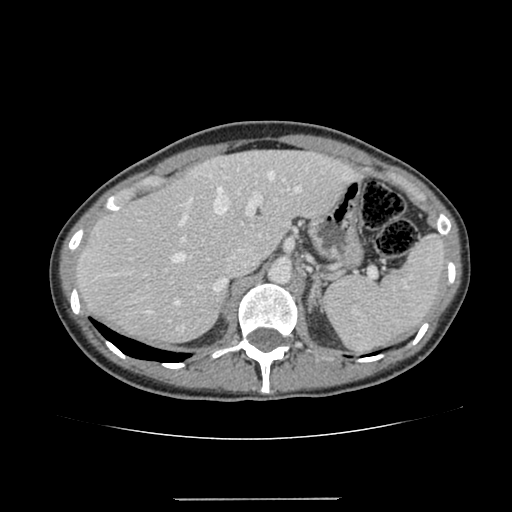

512x512 | CT slice | Abdomen

Liver: bounding box <box>75,150,363,344</box>.